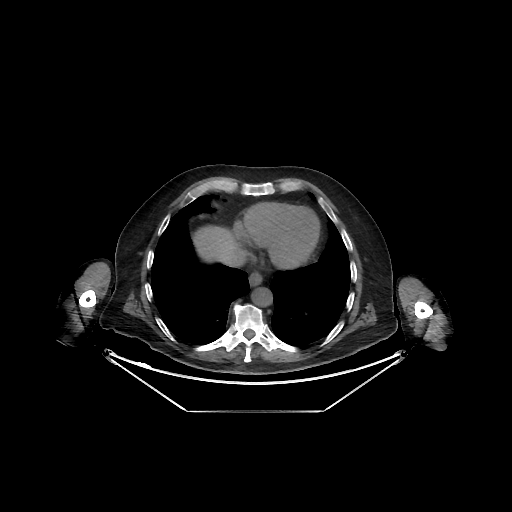 CT slice
liver:
  - [193,226,247,266]